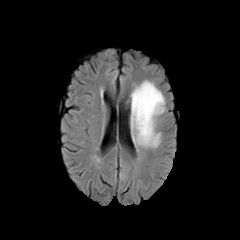
FLAIR MR image.
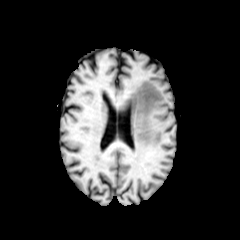
T1-weighted MRI of the same slice.
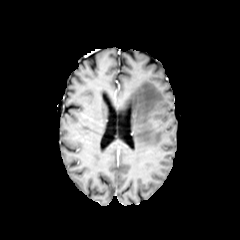
Post-contrast T1-weighted MRI.
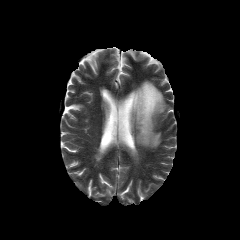
T2-weighted MR.
Edema: x1=131 y1=81 x2=164 y2=146.